512x512 px. CT slice. 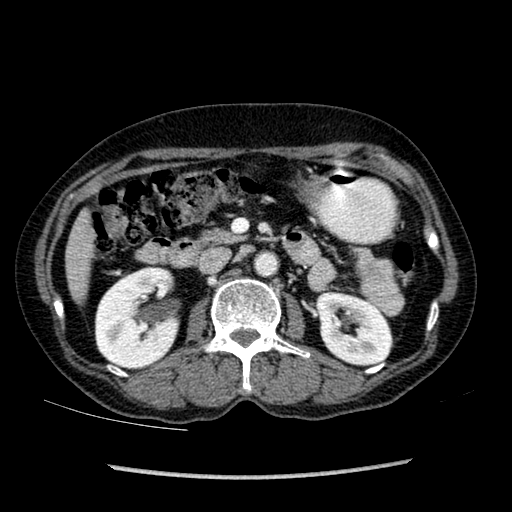
The liver is at box=[66, 213, 92, 294]. 2 kidney regions are located at box=[96, 268, 177, 367]; box=[318, 294, 390, 363].